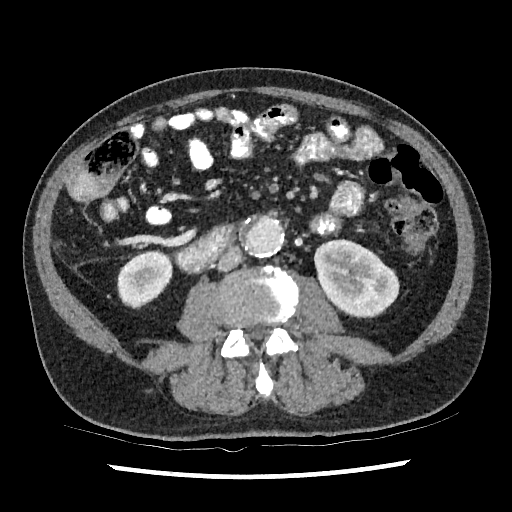
CT slice | Abdomen | 512x512 px
2 kidney regions are bounded by bbox(314, 239, 398, 316); bbox(118, 252, 171, 307).